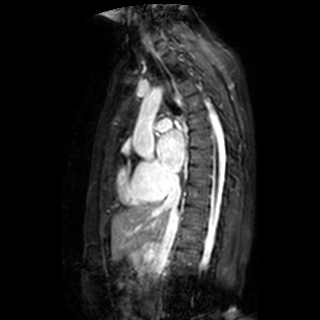

Heart; MRI slice
The left atrium is at l=157, t=130, r=184, b=172.